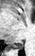
MRI slice
Segmented structures:
* posterior hippocampus: [10, 41, 23, 49]